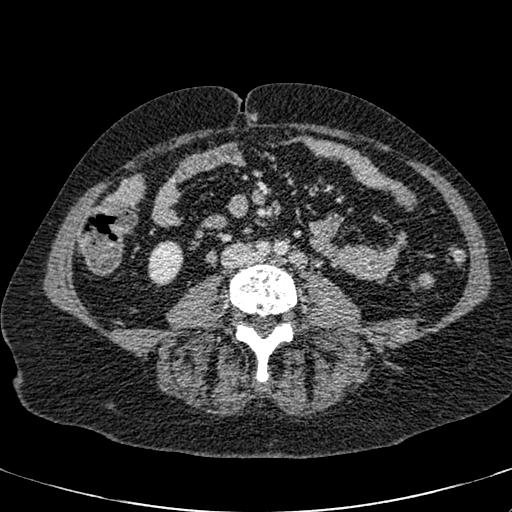
Computed tomography.
- kidney: 149,242,182,284